FLAIR MRI.
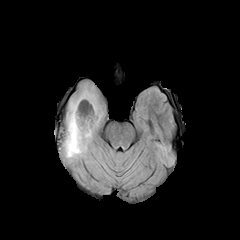
T1-weighted MRI.
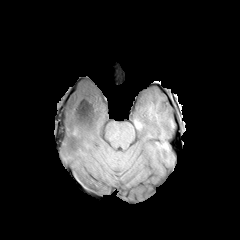
Post-contrast T1-weighted MRI.
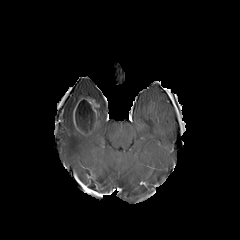
T2-weighted MR image.
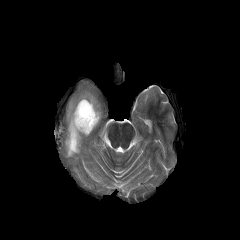
enhancing_tumor:
  - region(84, 97, 99, 115)
edema:
  - region(63, 87, 102, 161)
non-enhancing_tumor_core:
  - region(72, 96, 98, 131)